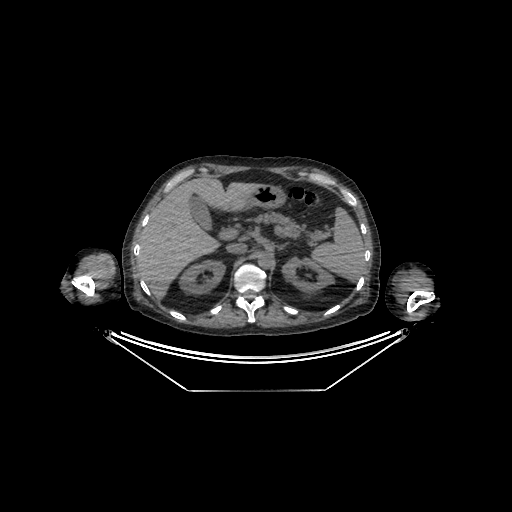 CT
Kidney = {"x1": 179, "y1": 260, "x2": 225, "y2": 294}, {"x1": 282, "y1": 257, "x2": 334, "y2": 293}.
Liver = {"x1": 136, "y1": 176, "x2": 265, "y2": 299}.